Abdomen, Computed tomography 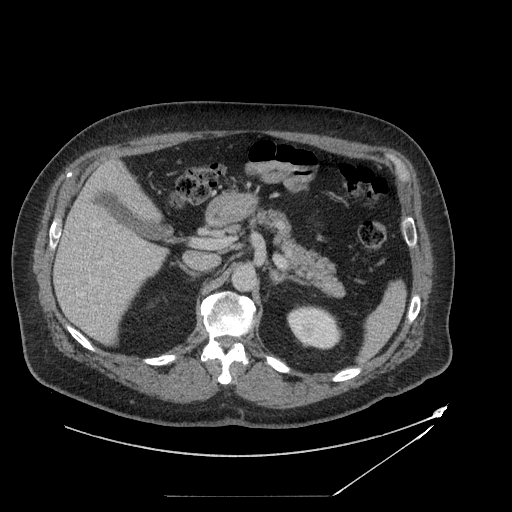 2 pancreas regions appear at region(227, 224, 242, 233); region(250, 209, 344, 297).